CT slice. Field of view 403 mm wide, 0.70 mm slice spacing.
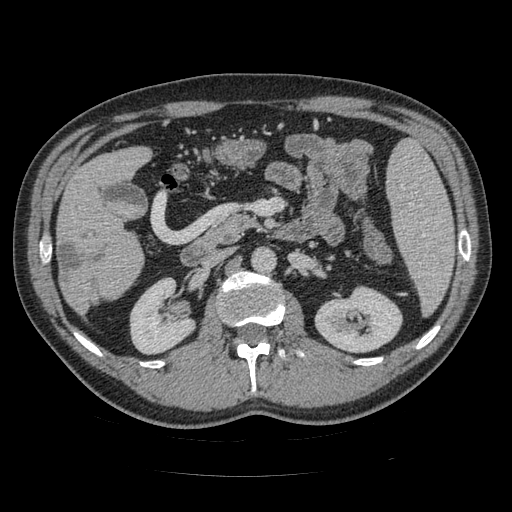

pancreas: (202, 214, 256, 244)